240x240 px | Brain | Slice 48 of 155
FLAIR MR.
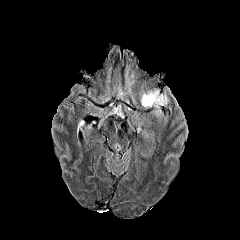
T1-weighted magnetic resonance.
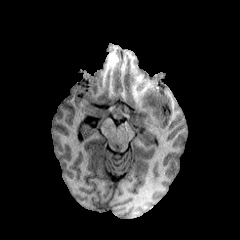
Post-contrast T1-weighted MRI.
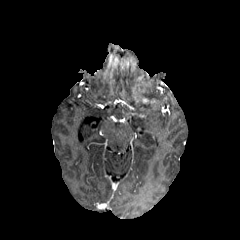
T2-weighted magnetic resonance.
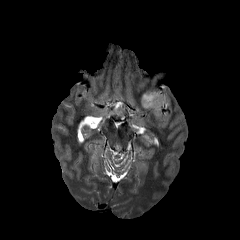
{"edema": ["140:88:168:112"]}